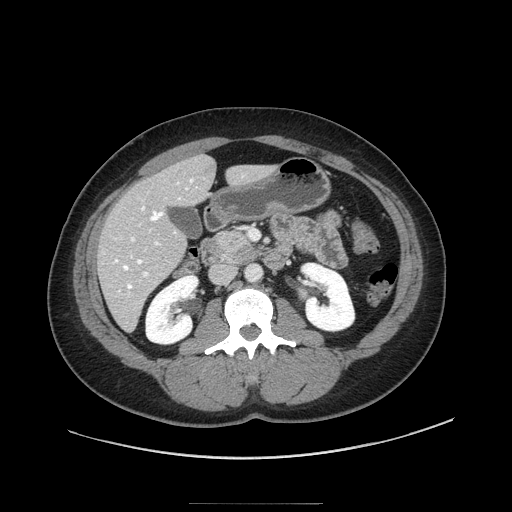 CT scan slice | 512x512 px
Pancreatic tumor — 230, 239, 259, 262.
Pancreas — 216, 229, 262, 266.